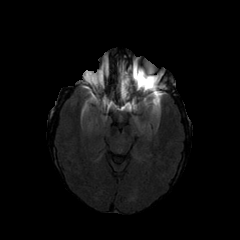
FLAIR magnetic resonance.
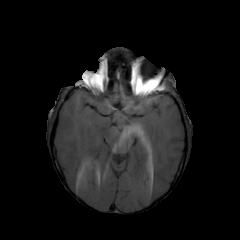
T1-weighted magnetic resonance.
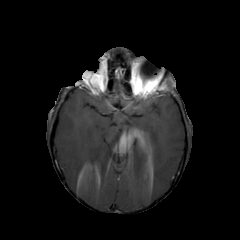
Post-contrast T1-weighted MR image.
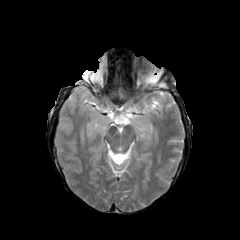
T2-weighted MR image.
<segmentation>
  <edema>box(142, 94, 164, 114)</edema>
  <enhancing_tumor>box(140, 84, 155, 95)</enhancing_tumor>
  <non-enhancing_tumor_core>box(130, 73, 163, 96); box(87, 68, 102, 82)</non-enhancing_tumor_core>
</segmentation>